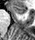 Magnetic resonance
Anterior hippocampus: bounding box (x1=13, y1=5, x2=26, y2=15).